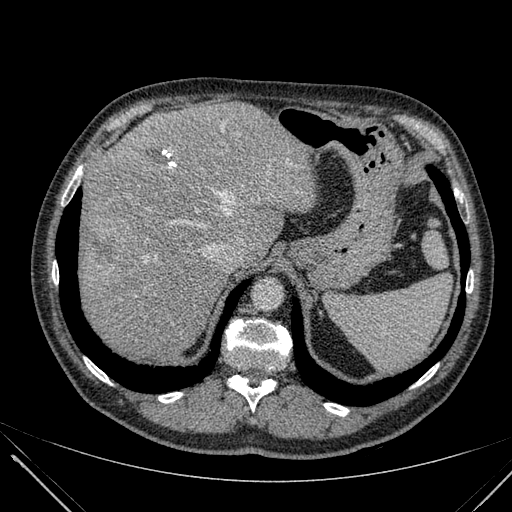

CT
<segmentation>
  <hepatic_lesion><bbox>146, 149, 160, 158</bbox>, <bbox>95, 239, 113, 260</bbox></hepatic_lesion>
  <liver><bbox>79, 103, 316, 362</bbox></liver>
</segmentation>